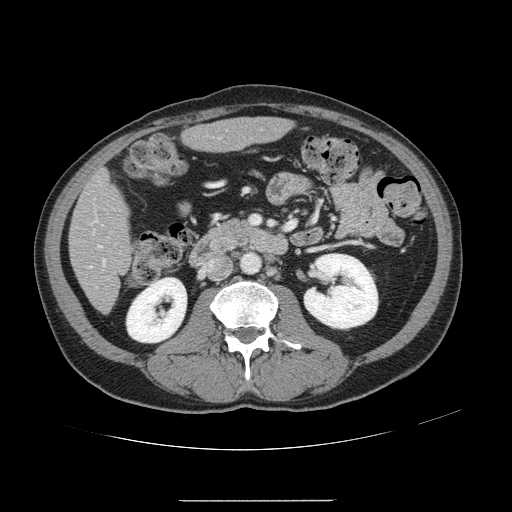
Image size 512x512, CT image, Liver
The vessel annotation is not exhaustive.
5 hepatic vessel regions appear at bbox(95, 216, 96, 220); bbox(87, 267, 91, 267); bbox(93, 230, 94, 233); bbox(102, 259, 105, 266); bbox(98, 245, 102, 248).